CT | Slice 177 of 588 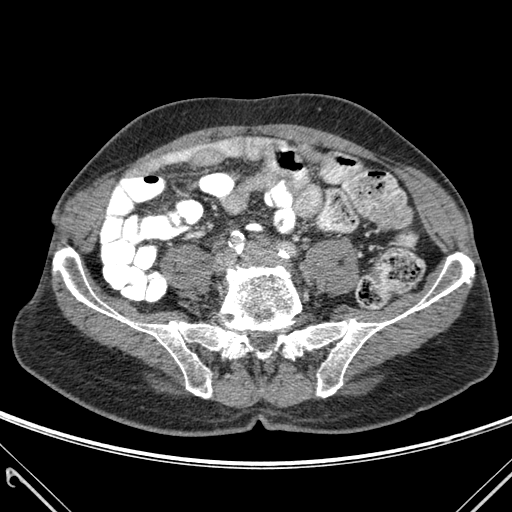

2 bone regions are located at <bbox>53, 247, 474, 397</bbox>, <bbox>257, 352, 269, 358</bbox>.